Magnetic resonance | Slice index 20
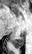
The posterior hippocampus is at x1=11, y1=36, x2=24, y2=47.